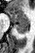

MR image

{
  "posterior_hippocampus": [
    "box(14, 26, 28, 34)"
  ],
  "anterior_hippocampus": [
    "box(6, 10, 29, 25)"
  ]
}